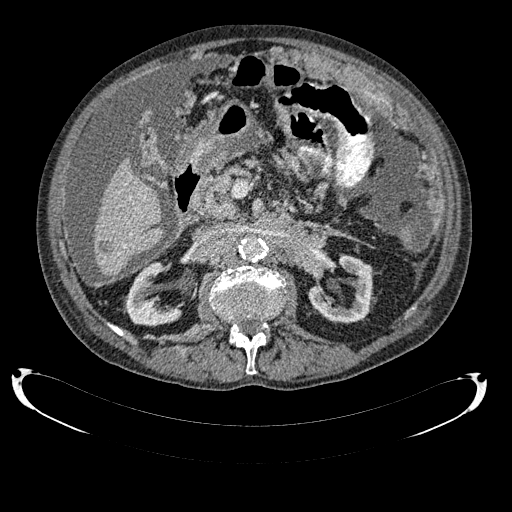 Computed tomography. Image size 512x512.

{"focal_liver_lesion": ["(99, 241, 112, 252)"], "kidney": ["(306, 251, 371, 322)", "(126, 263, 180, 325)"], "liver": ["(140, 112, 151, 127)", "(94, 157, 161, 276)"]}